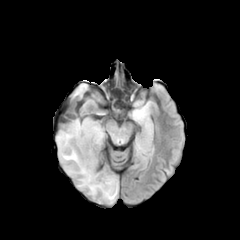
FLAIR MR.
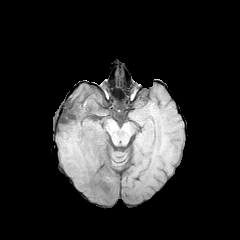
T1-weighted MR image.
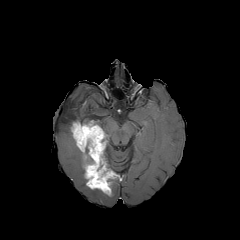
Same slice, post-contrast T1-weighted MR image.
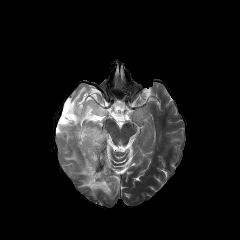
T2-weighted MR.
{
  "enhancing_tumor": [
    "rect(71, 120, 117, 195)"
  ],
  "edema": [
    "rect(72, 84, 87, 99)",
    "rect(87, 180, 118, 201)",
    "rect(57, 98, 102, 189)",
    "rect(132, 107, 146, 121)"
  ],
  "non-enhancing_tumor_core": [
    "rect(67, 112, 99, 131)",
    "rect(80, 150, 87, 185)",
    "rect(96, 144, 107, 171)"
  ]
}